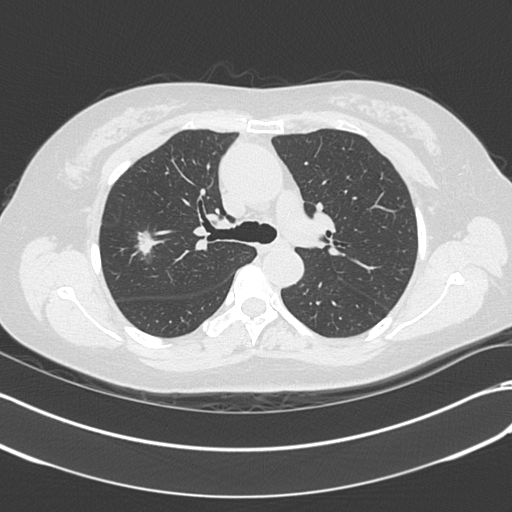

Chest. CT scan slice.

lung tumor: [x1=134, y1=231, x2=156, y2=264]